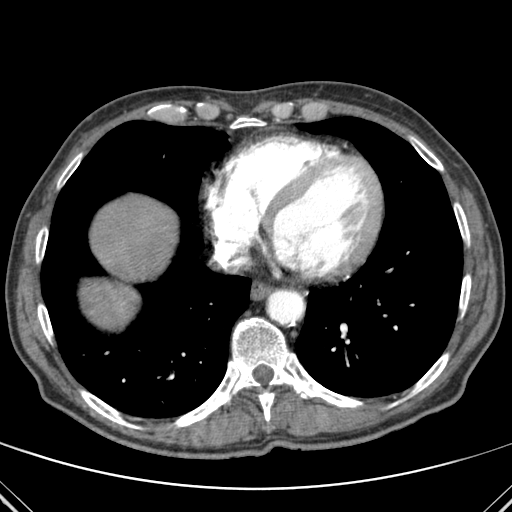

Computed tomography

2 liver regions appear at [81,279,137,325], [91,195,176,279]. 11 bone regions are bounded by [411,353,448,394], [37,304,52,340], [410,137,443,170], [454,203,469,243], [459,275,470,313], [80,390,140,428], [36,227,47,262], [174,317,362,426], [57,153,82,186], [148,105,170,113], [230,117,264,128]. 2 lung regions appear at [296,117,462,397], [41,120,251,417].